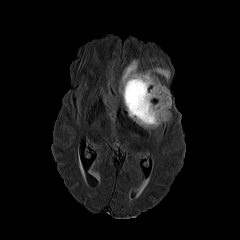
FLAIR MR.
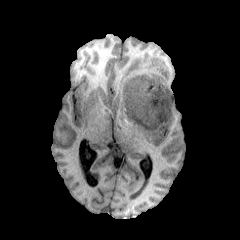
Same slice, T1-weighted magnetic resonance.
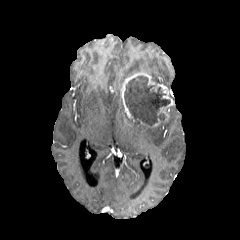
Post-contrast T1-weighted magnetic resonance of the same slice.
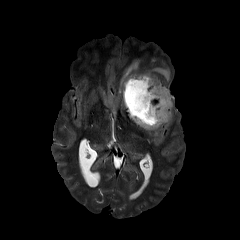
T2-weighted MR image of the same slice.
240x240 px
Edema = 118,57,140,92; 145,63,170,83; 139,125,161,133.
Enhancing tumor = 152,83,173,126; 121,71,155,122.
Non-enhancing tumor core = 124,76,170,126.